Image size 512x512 | CT | Field of view 330 mm wide, 1.50 mm slice spacing | Liver

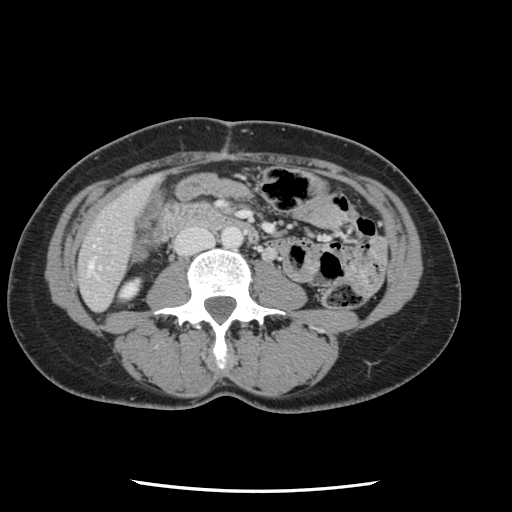 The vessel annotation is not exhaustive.
Segmented structures:
* hepatic vessel: {"x1": 88, "y1": 262, "x2": 92, "y2": 271}